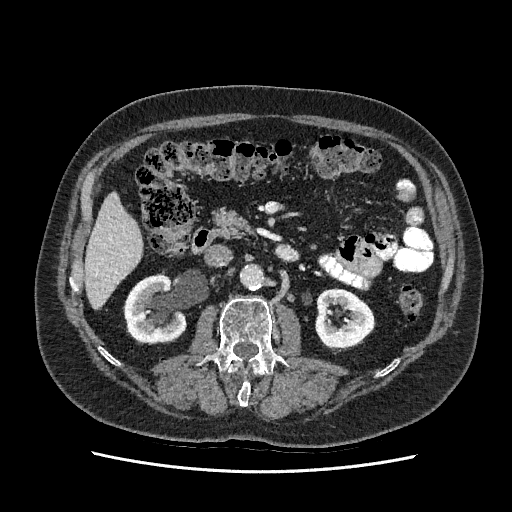
CT slice
2 kidney regions are bounded by box(316, 290, 373, 347); box(125, 276, 185, 342). The liver is bounded by box(85, 191, 142, 308).